Abdomen, CT, 512x512, Slice 42 of 77 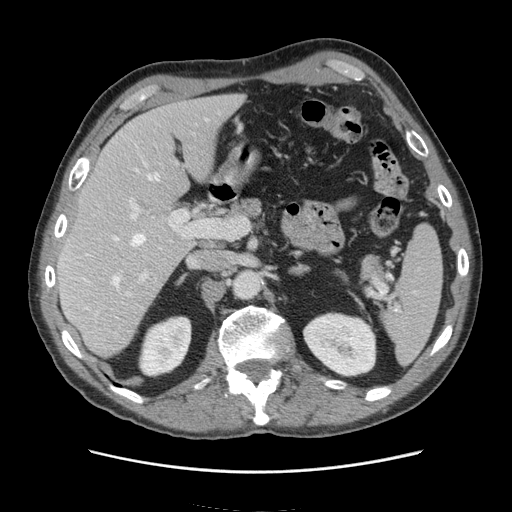

Spleen — 381, 225, 442, 363.